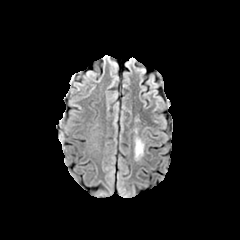
FLAIR magnetic resonance.
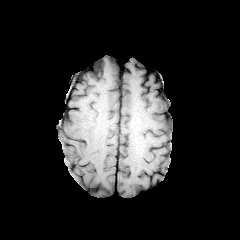
Same slice, T1-weighted magnetic resonance.
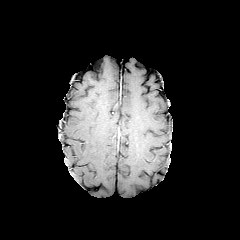
Same slice, post-contrast T1-weighted MR.
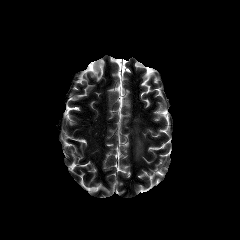
Same slice, T2-weighted MRI.
{"edema": ["left=135, top=138, right=143, bottom=157"]}